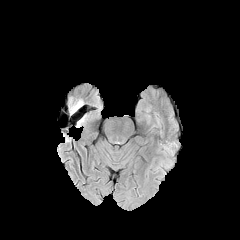
FLAIR magnetic resonance.
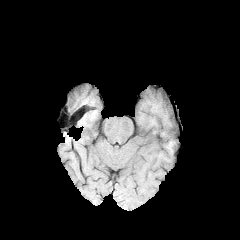
T1-weighted MRI.
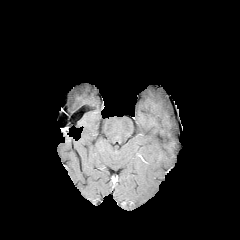
Post-contrast T1-weighted MR image of the same slice.
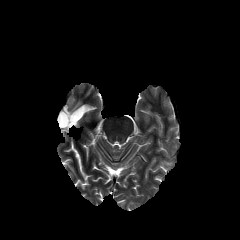
T2-weighted MR image.
Brain
edema: left=68, top=99, right=83, bottom=115